FLAIR MRI.
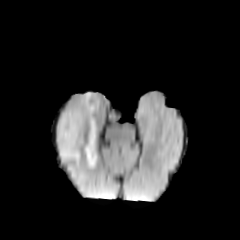
T1-weighted MRI.
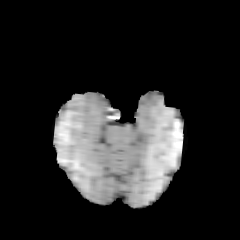
Post-contrast T1-weighted MR.
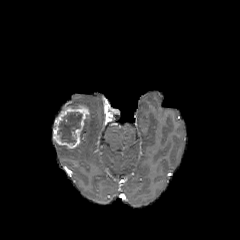
T2-weighted MR image.
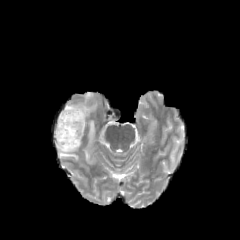
240x240.
edema: <bbox>67, 93, 97, 167</bbox>, <bbox>57, 142, 80, 160</bbox> | non-enhancing tumor core: <bbox>57, 111, 82, 143</bbox> | enhancing tumor: <bbox>52, 105, 89, 148</bbox>